Abdomen; CT image 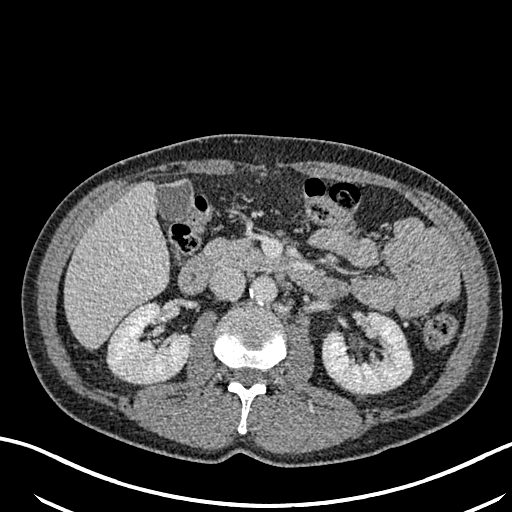
2 kidney regions appear at left=108, top=304, right=189, bottom=382; left=323, top=313, right=411, bottom=392. The liver appears at left=65, top=182, right=168, bottom=347.